MR, Medial temporal lobe 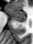 The posterior hippocampus is bounded by <box>15,20,25,21</box>. The anterior hippocampus is bounded by <box>8,9,26,19</box>.